MRI slice, Field of view 35x48 mm, Slice 28/42 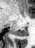
Posterior hippocampus at [x1=15, y1=27, x2=27, y2=36].